512x512; CT; Abdomen; Slice 83 of 139 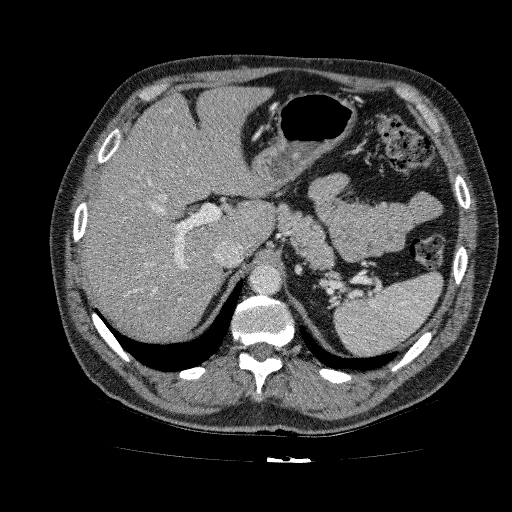

Segmented structures:
* liver: (x1=82, y1=86, x2=276, y2=342)